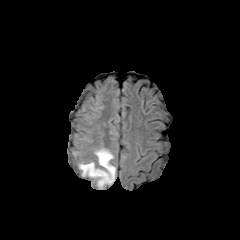
FLAIR MR.
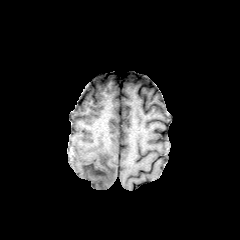
T1-weighted MR.
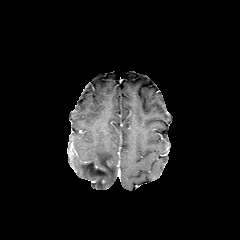
Post-contrast T1-weighted magnetic resonance of the same slice.
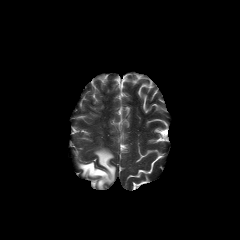
T2-weighted MRI.
240x240, Brain
Edema: <bbox>76, 147, 116, 189</bbox>.
Non-enhancing tumor core: <bbox>84, 162, 106, 175</bbox>.